CT, Slice index 495
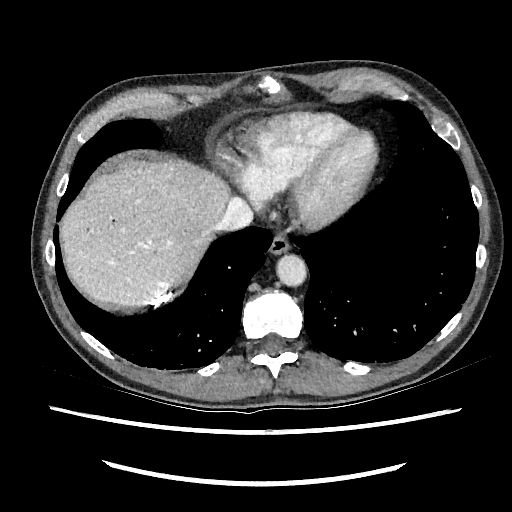
Segmented structures:
* liver: 61:159:229:305